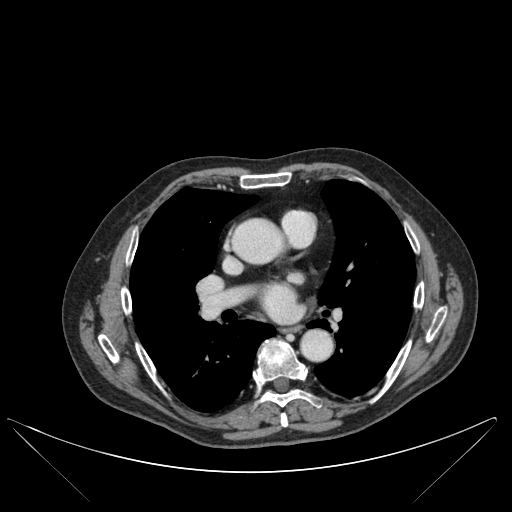

Chest; CT scan slice; 512x512
Bone = 98, 335, 118, 362; 259, 389, 317, 406; 121, 287, 131, 313; 408, 229, 418, 251; 426, 307, 446, 341; 414, 282, 423, 307; 253, 339, 307, 387; 240, 172, 291, 188; 374, 341, 411, 400; 136, 344, 157, 384; 281, 413, 287, 426; 126, 236, 137, 263.
Lung = 130, 188, 275, 412; 307, 319, 329, 328; 314, 179, 415, 396.